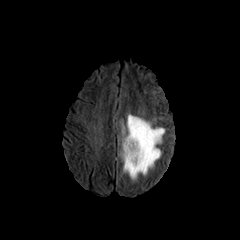
FLAIR MRI.
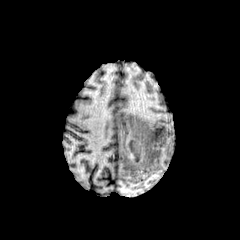
T1-weighted MRI.
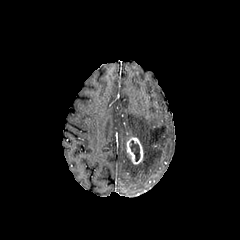
Post-contrast T1-weighted magnetic resonance.
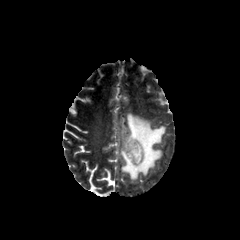
Same slice, T2-weighted MRI.
240x240 px.
The non-enhancing tumor core is at left=129, top=141, right=140, bottom=161. The edema is bounded by left=119, top=113, right=165, bottom=182. The enhancing tumor is bounded by left=126, top=138, right=143, bottom=163.